40x52 px, Image width 40 mm, Slice 23/35, MR image 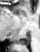 Annotated regions:
- posterior hippocampus: 17,35,29,45